CT slice, Abdomen, Slice 132/144

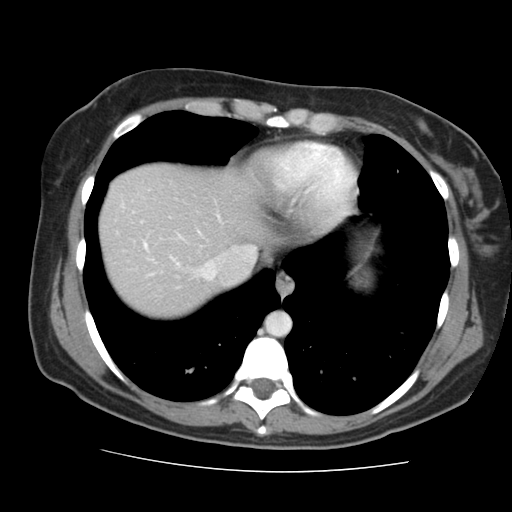
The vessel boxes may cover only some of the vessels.
<segmentation>
  <hepatic_vessel><bbox>144, 244, 145, 247</bbox>, <bbox>210, 272, 213, 278</bbox></hepatic_vessel>
</segmentation>